FLAIR magnetic resonance.
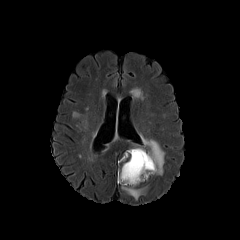
T1-weighted MR image.
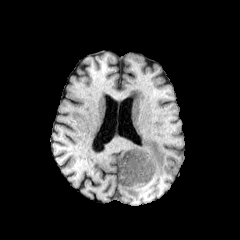
Post-contrast T1-weighted MRI.
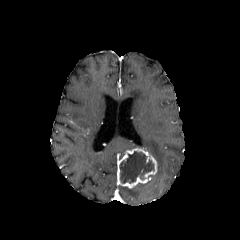
T2-weighted MR.
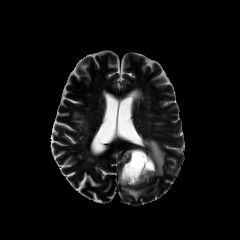
Head, 240x240
- non-enhancing tumor core: bbox(119, 151, 153, 183)
- enhancing tumor: bbox(117, 147, 157, 188)
- edema: bbox(134, 138, 164, 175); bbox(121, 187, 145, 201)